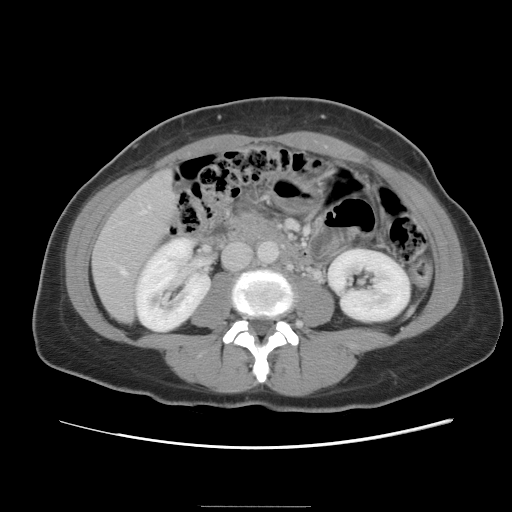
Abdomen | CT image
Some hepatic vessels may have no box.
3 hepatic vessel regions appear at 139 210 144 213, 148 204 149 206, 118 266 125 273.